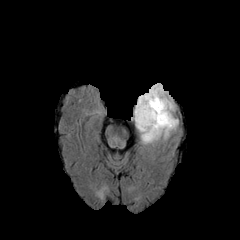
FLAIR MRI.
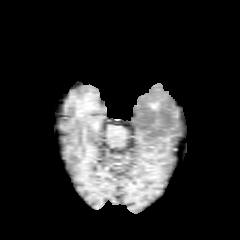
Same slice, T1-weighted MR image.
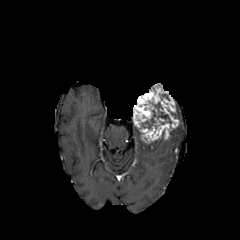
Post-contrast T1-weighted MR.
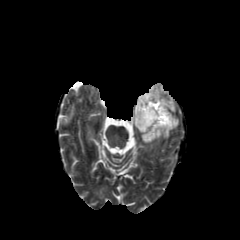
Same slice, T2-weighted magnetic resonance.
Brain | 240x240 px
edema: (137,128,167,146) | enhancing tumor: (133,85,178,141) | non-enhancing tumor core: (141,98,175,129)